CT, Liver, Slice 297/455
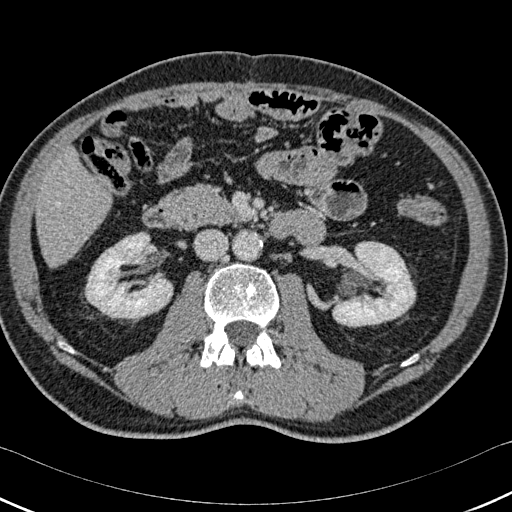 <segmentation>
  <liver>35:149:112:266</liver>
  <kidney>333:242:414:325, 86:233:172:318</kidney>
  <bone>60:343:73:352, 246:329:280:368, 200:264:278:367, 401:354:417:365, 234:390:243:399</bone>
</segmentation>